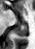 Medial temporal lobe. 35x49 px. MRI slice. Posterior hippocampus: bbox(14, 24, 26, 36).